FLAIR MR.
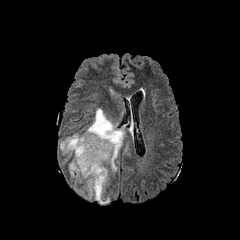
T1-weighted MR.
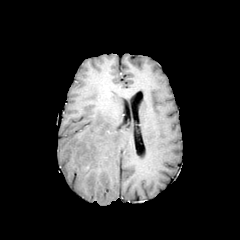
Post-contrast T1-weighted MR.
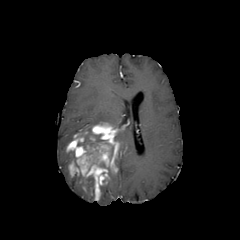
T2-weighted MR.
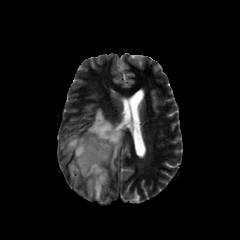
edema: {"x1": 86, "y1": 179, "x2": 94, "y2": 199}, {"x1": 99, "y1": 184, "x2": 109, "y2": 204}, {"x1": 88, "y1": 108, "x2": 118, "y2": 127}, {"x1": 128, "y1": 117, "x2": 133, "y2": 141}, {"x1": 58, "y1": 133, "x2": 77, "y2": 154}, {"x1": 117, "y1": 124, "x2": 127, "y2": 148} | enhancing tumor: {"x1": 66, "y1": 122, "x2": 120, "y2": 200} | non-enhancing tumor core: {"x1": 99, "y1": 162, "x2": 110, "y2": 176}, {"x1": 77, "y1": 128, "x2": 105, "y2": 149}, {"x1": 69, "y1": 150, "x2": 79, "y2": 169}